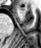 Hippocampus, Image size 41x48, Magnetic resonance

• anterior hippocampus: (20, 7, 24, 9)